512x512 px. Abdomen. Computed tomography. 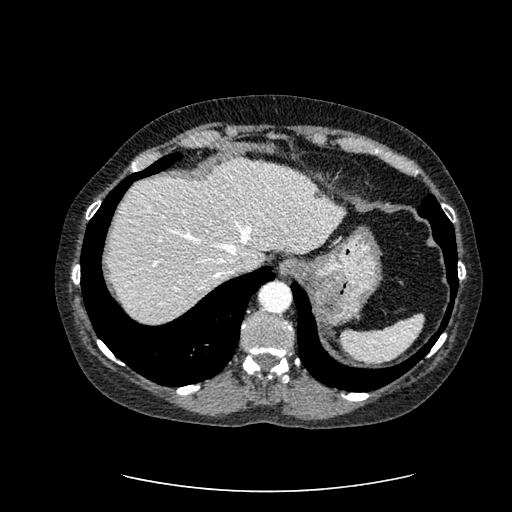
<segmentation>
  <hepatic_lesion>[314,190,322,199]</hepatic_lesion>
  <liver>[109,159,342,322]</liver>
</segmentation>